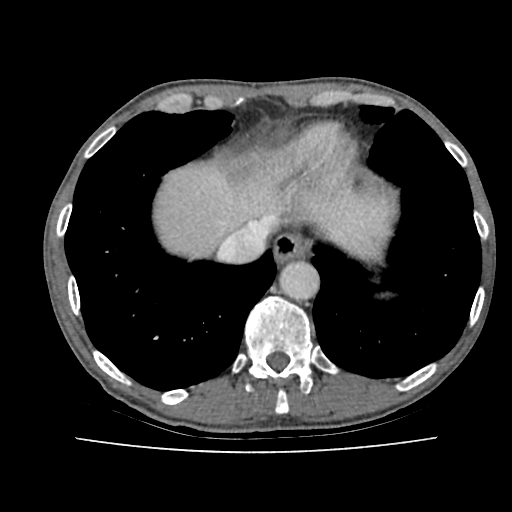
512x512. Computed tomography. The liver is bounded by rect(153, 154, 390, 259).